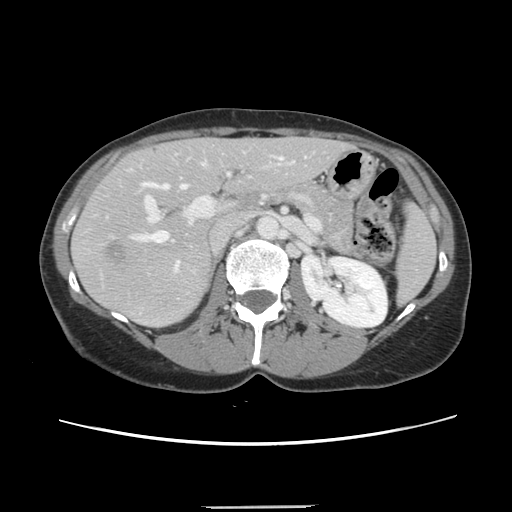 512x512 px. Abdomen. CT scan slice.

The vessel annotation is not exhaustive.
Annotated regions:
• hepatic vessel: bbox(195, 197, 201, 200); bbox(190, 219, 191, 222); bbox(200, 160, 205, 165); bbox(272, 156, 282, 164); bbox(226, 173, 228, 175); bbox(290, 161, 293, 163); bbox(180, 184, 186, 188); bbox(141, 182, 167, 188); bbox(133, 231, 167, 242); bbox(145, 196, 159, 222)
• liver tumor: bbox(109, 243, 125, 257)